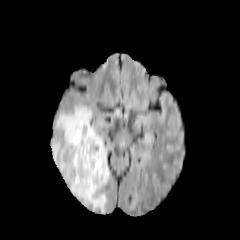
FLAIR MR image.
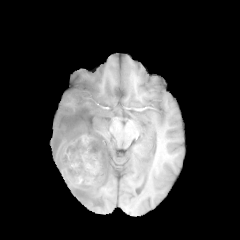
T1-weighted MR image of the same slice.
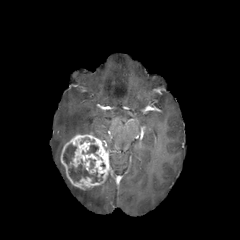
Post-contrast T1-weighted MR of the same slice.
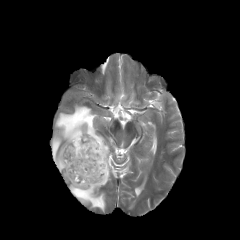
Same slice, T2-weighted MRI.
Image size 240x240
Enhancing tumor at x1=60, y1=132, x2=111, y2=190.
Non-enhancing tumor core at x1=62, y1=144, x2=103, y2=183; x1=88, y1=144, x2=98, y2=156.
Edema at x1=51, y1=104, x2=109, y2=211.